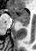
Hippocampus; MR
Posterior hippocampus: bbox=[21, 22, 29, 26].
Anterior hippocampus: bbox=[11, 6, 29, 21].